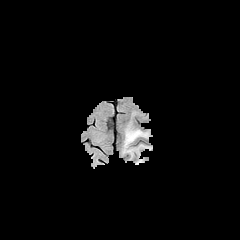
FLAIR MRI.
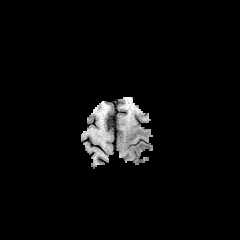
T1-weighted MR of the same slice.
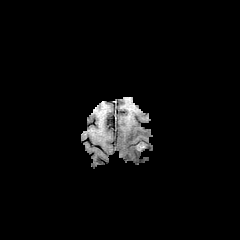
Post-contrast T1-weighted MRI of the same slice.
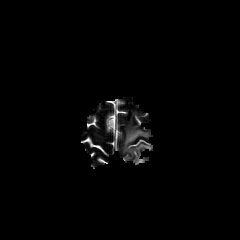
T2-weighted MR image.
Head
The edema is at (123,128,147,155).